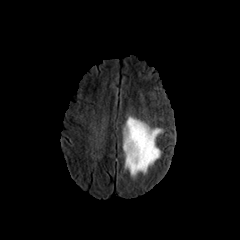
FLAIR MRI.
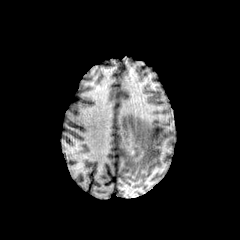
T1-weighted magnetic resonance.
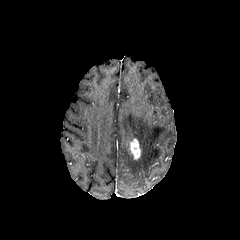
Same slice, post-contrast T1-weighted magnetic resonance.
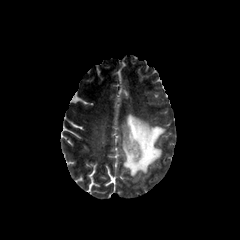
T2-weighted MR image.
Head
<segmentation>
  <enhancing_tumor>box=[127, 139, 141, 158]</enhancing_tumor>
  <edema>box=[121, 114, 165, 180]</edema>
</segmentation>